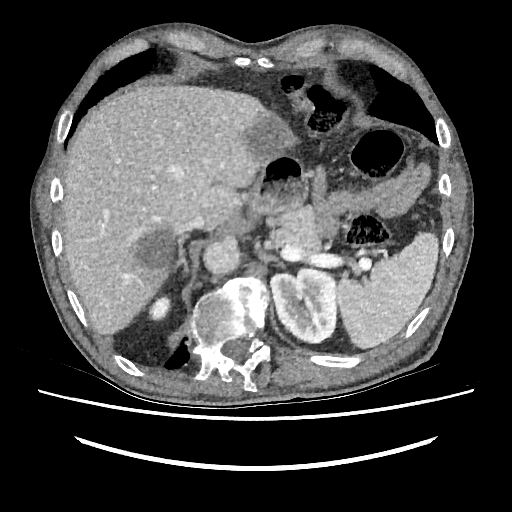 Computed tomography

Liver: bounding box left=287, top=125, right=298, bottom=149; left=63, top=84, right=274, bottom=333.
Focal liver lesion: bounding box left=127, top=226, right=174, bottom=287; left=242, top=114, right=293, bottom=161.
Kidney: bounding box left=271, top=269, right=339, bottom=342; left=152, top=298, right=168, bottom=317.